Image size 240x240. Slice 47/155.
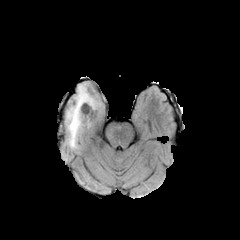
FLAIR MR image.
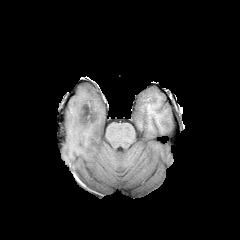
T1-weighted MR of the same slice.
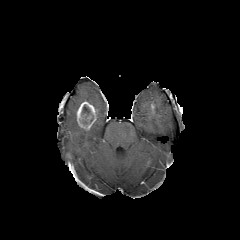
Post-contrast T1-weighted MRI.
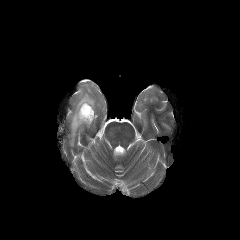
Same slice, T2-weighted MRI.
The enhancing tumor is bounded by box=[76, 100, 94, 127]. The edema is at box=[65, 82, 101, 148]. The non-enhancing tumor core is located at box=[82, 104, 90, 116].